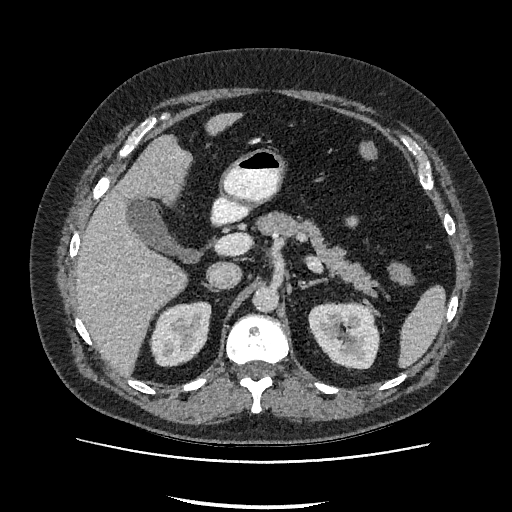
CT image | Abdomen

Kidney = [x1=152, y1=303, x2=210, y2=365], [x1=309, y1=305, x2=378, y2=367].
Liver = [x1=208, y1=112, x2=241, y2=134], [x1=76, y1=134, x2=191, y2=376].